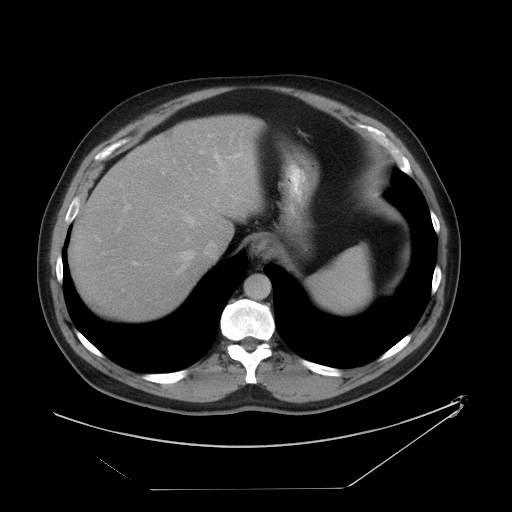 512x512, Computed tomography
Spleen: bounding box left=309, top=246, right=371, bottom=315.